FLAIR MR.
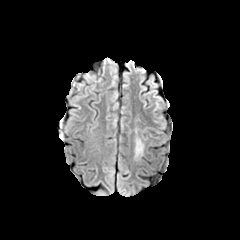
T1-weighted MRI.
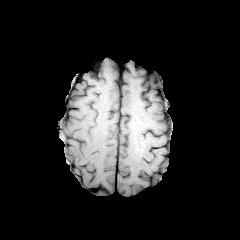
Post-contrast T1-weighted magnetic resonance.
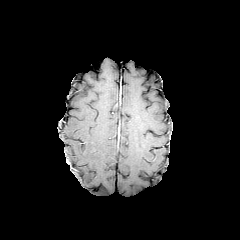
T2-weighted MR.
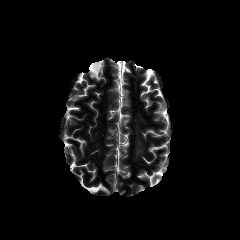
Brain
The edema lies within (left=135, top=138, right=143, bottom=155).